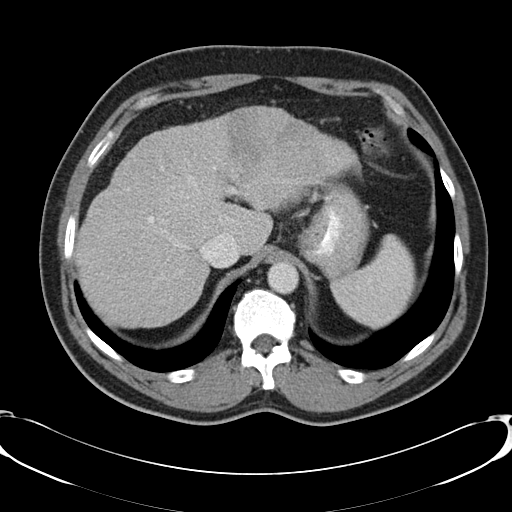

CT.

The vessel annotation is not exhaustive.
Hepatic vessel: x1=214 y1=157 x2=224 y2=164, x1=148 y1=216 x2=153 y2=222, x1=212 y1=165 x2=216 y2=170, x1=218 y1=216 x2=222 y2=224, x1=182 y1=204 x2=185 y2=206, x1=246 y1=185 x2=248 y2=187, x1=179 y1=192 x2=182 y2=197, x1=169 y1=236 x2=172 y2=239, x1=227 y1=188 x2=236 y2=192, x1=173 y1=242 x2=188 y2=248, x1=160 y1=167 x2=163 y2=170, x1=158 y1=273 x2=164 y2=279, x1=203 y1=221 x2=205 y2=222, x1=193 y1=178 x2=212 y2=204.